CT scan slice; Slice 42 of 102
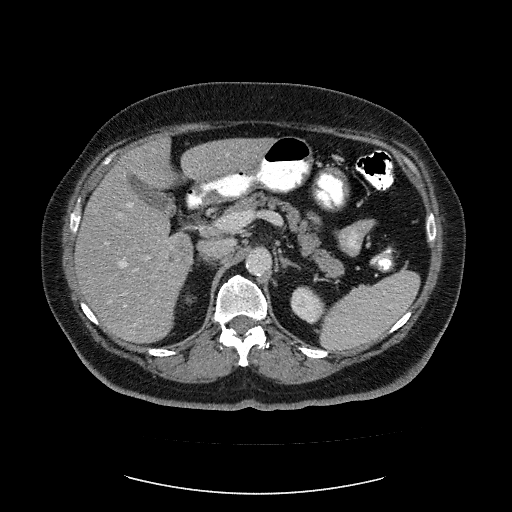 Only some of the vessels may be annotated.
9 hepatic vessel regions appear at {"x1": 243, "y1": 174, "x2": 246, "y2": 175}, {"x1": 124, "y1": 304, "x2": 126, "y2": 305}, {"x1": 145, "y1": 256, "x2": 149, "y2": 259}, {"x1": 134, "y1": 268, "x2": 137, "y2": 270}, {"x1": 225, "y1": 175, "x2": 237, "y2": 177}, {"x1": 128, "y1": 202, "x2": 132, "y2": 206}, {"x1": 120, "y1": 259, "x2": 126, "y2": 266}, {"x1": 261, "y1": 160, "x2": 264, "y2": 166}, {"x1": 117, "y1": 213, "x2": 121, "y2": 216}. The liver tumor is bounded by {"x1": 172, "y1": 236, "x2": 190, "y2": 269}.